Image width 240 mm
FLAIR MR.
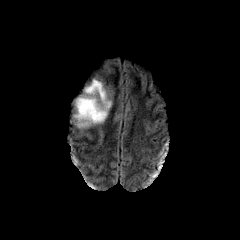
T1-weighted magnetic resonance.
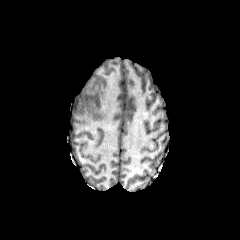
Post-contrast T1-weighted MRI.
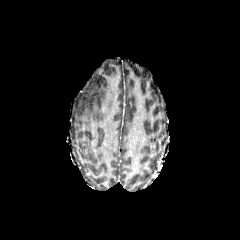
T2-weighted MRI.
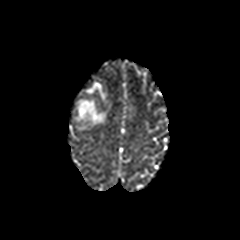
Segmented structures:
- edema: {"x1": 74, "y1": 79, "x2": 111, "y2": 128}